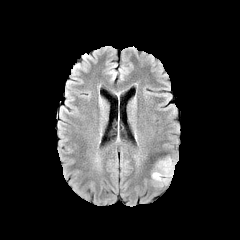
FLAIR MR image.
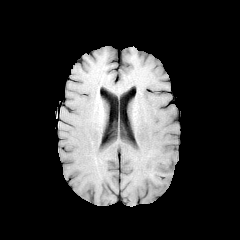
T1-weighted MR of the same slice.
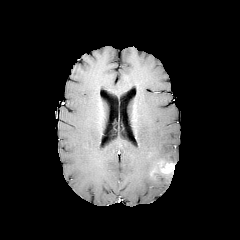
Same slice, post-contrast T1-weighted magnetic resonance.
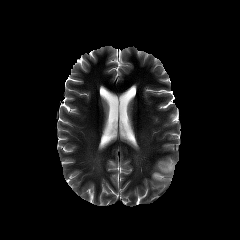
T2-weighted magnetic resonance of the same slice.
240x240 | Head
enhancing tumor: {"x1": 160, "y1": 162, "x2": 174, "y2": 173} | edema: {"x1": 151, "y1": 156, "x2": 176, "y2": 186}